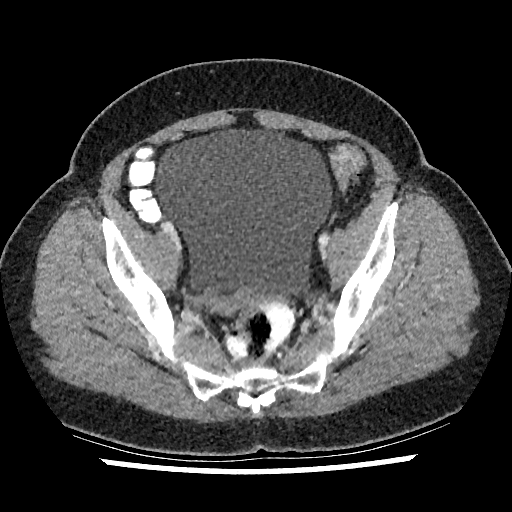

CT image, Lower abdomen
Urinary bladder — x1=155, y1=127, x2=331, y2=299.